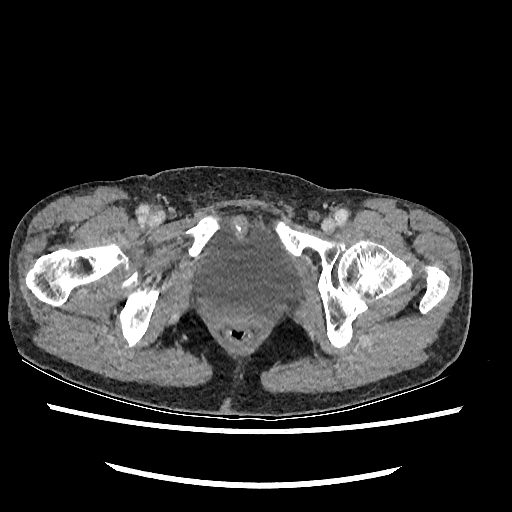

Lower abdomen, CT scan slice
The urinary bladder is at 188,218,304,324.